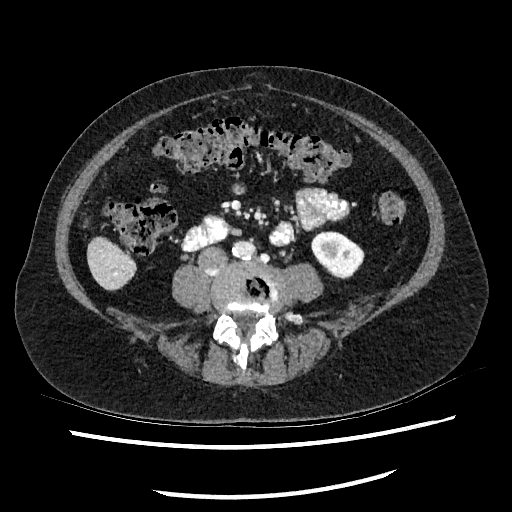

Image size 512x512; CT slice
Kidney — left=312, top=233, right=362, bottom=276.
Liver — left=88, top=239, right=134, bottom=289.